Slice index 34; 512x512; Field of view 310x310 mm; Computed tomography
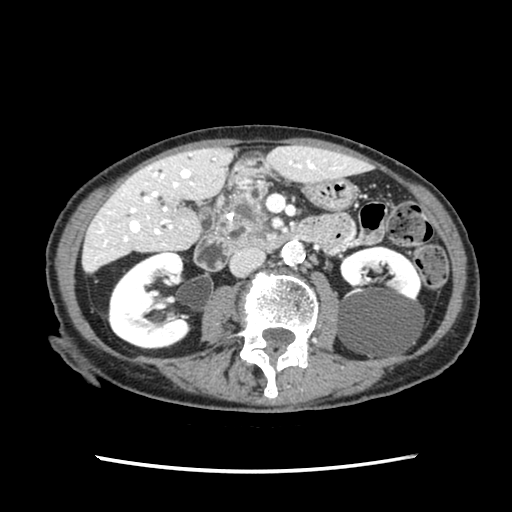 pancreas:
  - (220, 184, 267, 239)
pancreatic_tumor:
  - (233, 202, 257, 229)